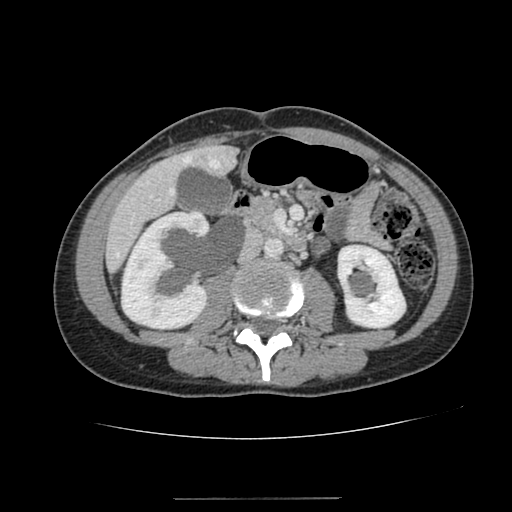
CT image
kidney: rect(338, 245, 405, 327); rect(122, 212, 208, 328) | liver: rect(106, 144, 238, 272)